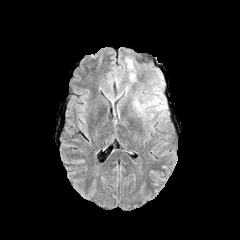
FLAIR MR.
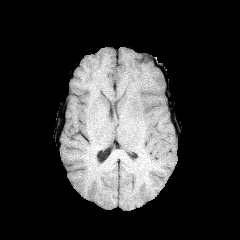
Same slice, T1-weighted MR image.
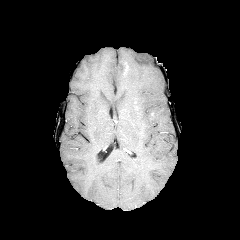
Same slice, post-contrast T1-weighted MR image.
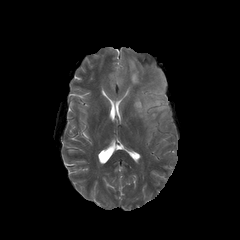
T2-weighted MR of the same slice.
edema: box=[133, 81, 166, 121]; box=[128, 62, 137, 83]